FLAIR MR.
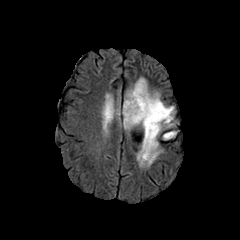
T1-weighted MR image.
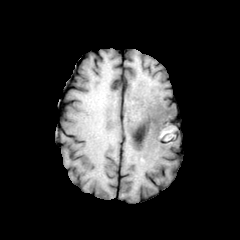
Post-contrast T1-weighted MR.
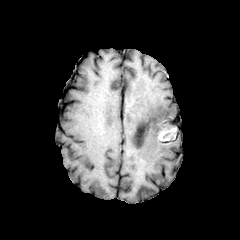
T2-weighted MR image.
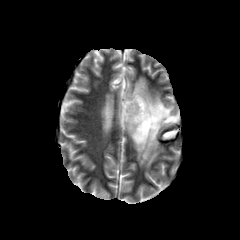
Brain.
3 non-enhancing tumor core regions are bounded by x1=138 y1=102 x2=172 y2=140, x1=124 y1=94 x2=138 y2=116, x1=159 y1=129 x2=172 y2=139. 2 edema regions appear at x1=103 y1=98 x2=114 y2=128, x1=116 y1=78 x2=177 y2=166.